Field of view 472 mm wide, 0.80 mm slice spacing | Computed tomography | 512x512 px
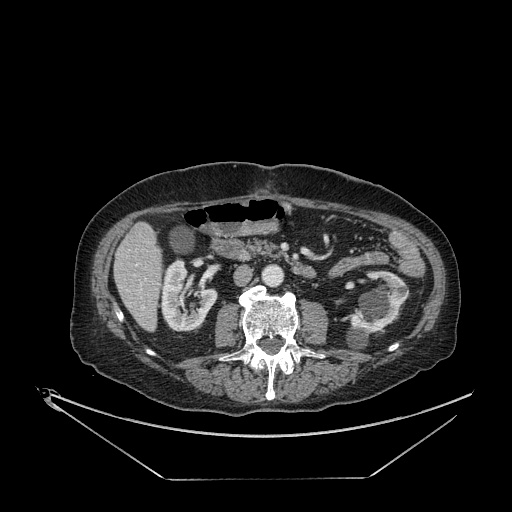 Kidney = <bbox>351, 271, 408, 332</bbox>, <bbox>161, 260, 216, 330</bbox>, <bbox>194, 259, 202, 266</bbox>.
Liver = <bbox>114, 222, 161, 331</bbox>.